Image width 386 mm. Abdomen. CT scan slice.

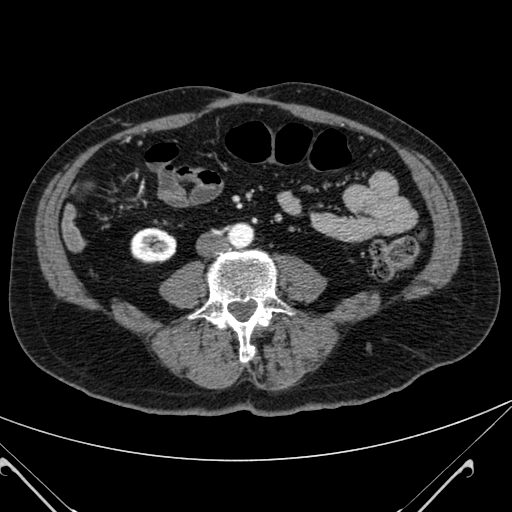
kidney:
  - {"x1": 132, "y1": 229, "x2": 175, "y2": 261}